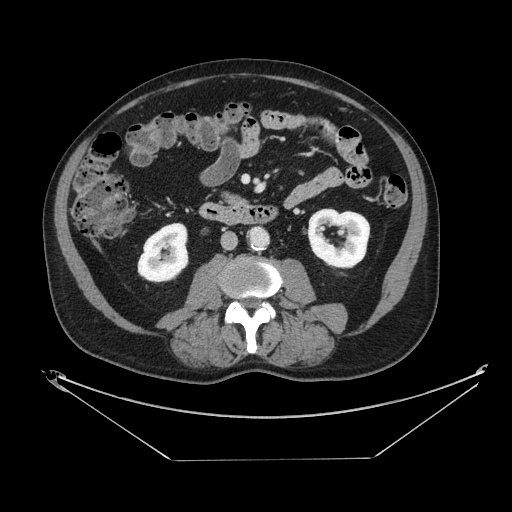
CT, Abdomen

Annotated regions:
* pancreas: 222, 191, 245, 204